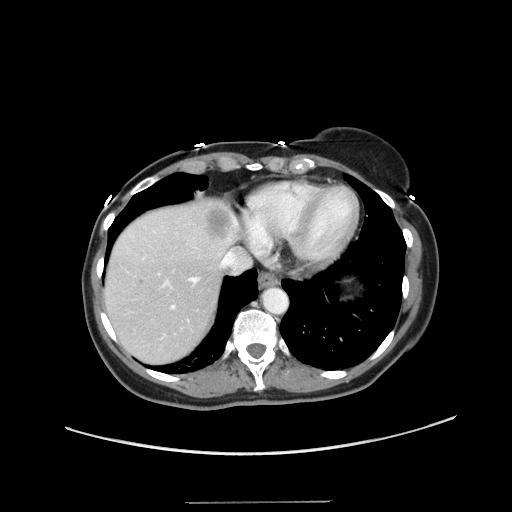 Abdomen; Computed tomography
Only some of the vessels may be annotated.
4 hepatic vessel regions appear at x1=172, y1=305, x2=174, y2=307; x1=210, y1=246, x2=247, y2=272; x1=163, y1=281, x2=169, y2=285; x1=190, y1=278, x2=197, y2=282. The liver tumor is located at x1=203, y1=203, x2=233, y2=243.